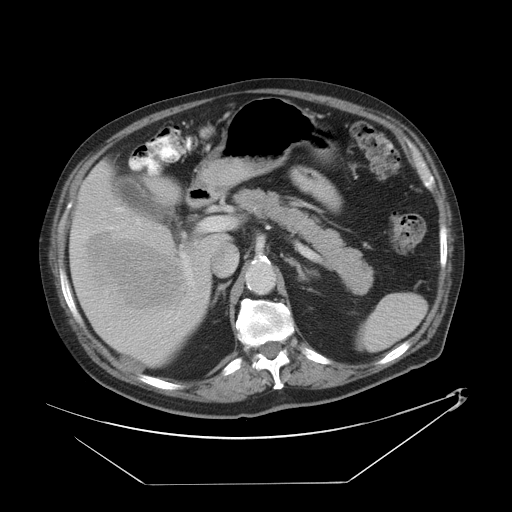 Abdomen. CT. 512x512 px. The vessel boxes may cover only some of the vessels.
hepatic_vessel:
  - bbox(73, 230, 76, 232)
  - bbox(83, 236, 86, 237)
  - bbox(136, 219, 139, 224)
  - bbox(183, 260, 195, 289)
  - bbox(182, 255, 184, 258)
  - bbox(203, 218, 215, 230)
  - bbox(113, 207, 124, 211)
liver_tumor:
  - bbox(86, 233, 186, 308)